CT slice, Image width 373 mm, Slice 472/856 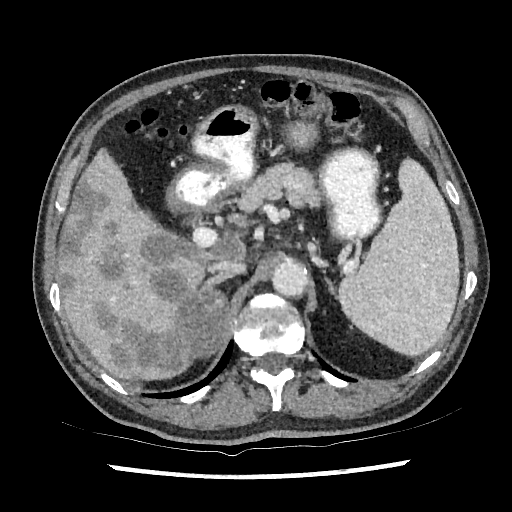 Focal liver lesion: bounding box rect(139, 233, 206, 266); rect(128, 200, 138, 211); rect(210, 234, 244, 260); rect(102, 220, 120, 240); rect(91, 241, 128, 282); rect(60, 267, 75, 295); rect(148, 269, 191, 308); rect(90, 299, 187, 372); rect(60, 175, 109, 260).
Liver: bounding box rect(61, 206, 70, 242); rect(220, 231, 235, 239); rect(60, 149, 221, 378).